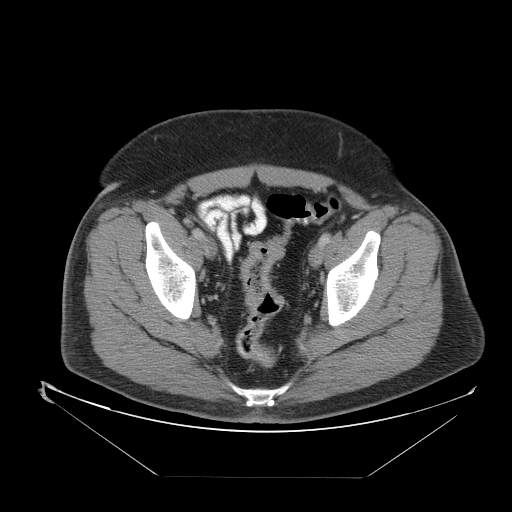 CT slice
3 colon tumor regions are located at [x1=262, y1=242, x2=284, y2=303], [x1=246, y1=287, x2=264, y2=309], [x1=240, y1=241, x2=262, y2=281].